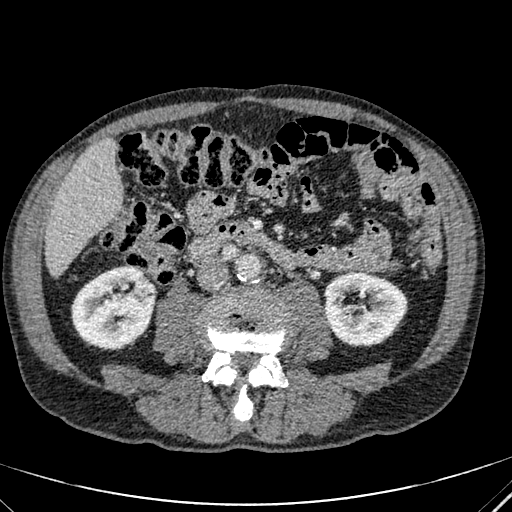 512x512 | CT image | Abdomen
Segmented structures:
* liver: bbox=[46, 140, 122, 273]
* kidney: bbox=[326, 273, 406, 344]; bbox=[73, 267, 154, 347]